CT scan slice. Image width 343 mm.

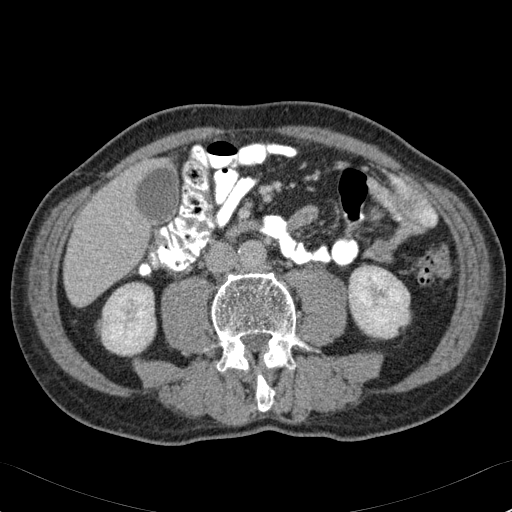

Liver: (left=65, top=161, right=149, bottom=305).
Kidney: (left=349, top=266, right=409, bottom=338), (left=101, top=283, right=155, bottom=354).